CT image

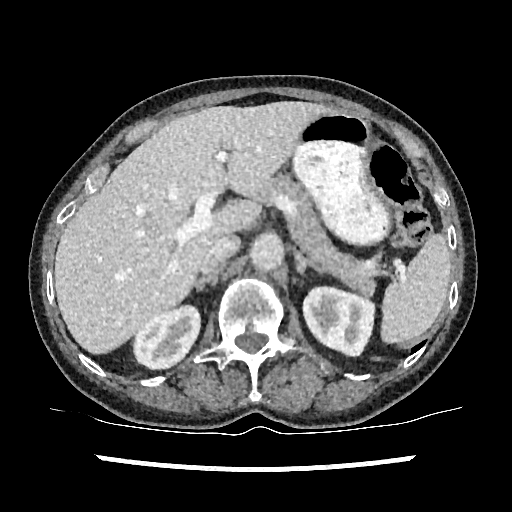

kidney: {"x1": 135, "y1": 308, "x2": 199, "y2": 371}, {"x1": 304, "y1": 288, "x2": 373, "y2": 354} | liver: {"x1": 56, "y1": 102, "x2": 330, "y2": 352}